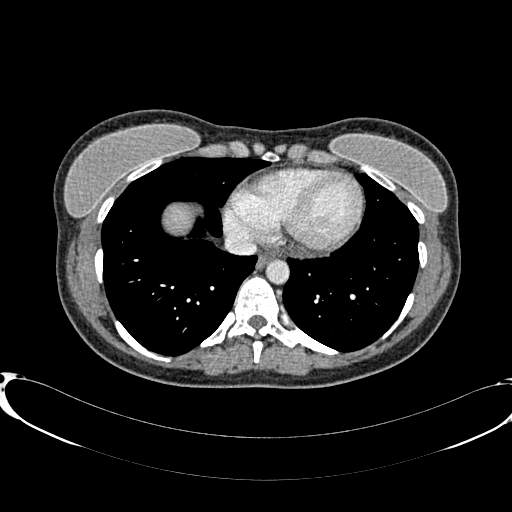
CT slice
- liver: left=163, top=204, right=191, bottom=232